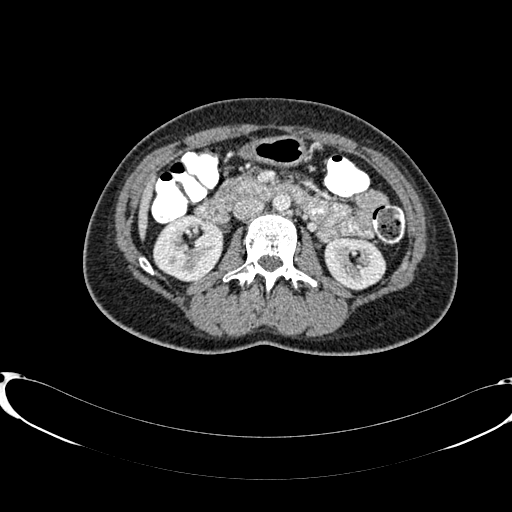
Computed tomography, 512x512 px
Liver — bbox=[138, 177, 155, 239].
Kidney — bbox=[154, 217, 221, 280]; bbox=[326, 239, 384, 288].